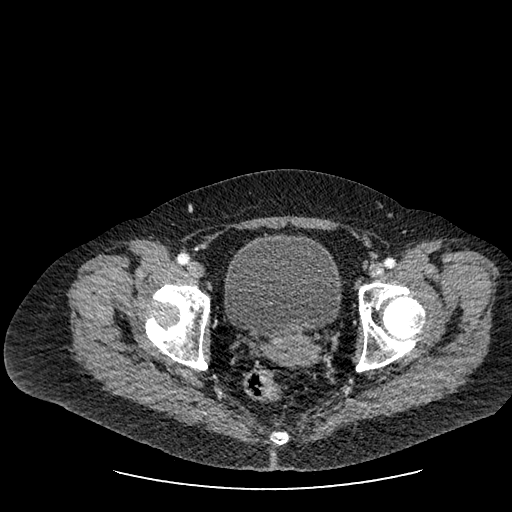

Image size 512x512 | CT image | Lower abdomen
urinary_bladder:
  - 225,232,340,337